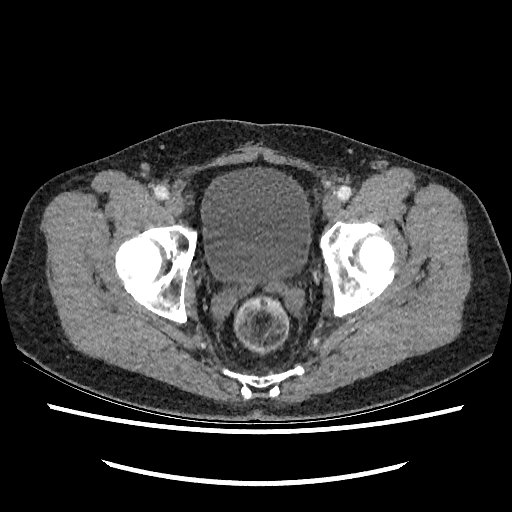 CT slice, 512x512 px

The urinary bladder is at <box>201,166,312,283</box>.